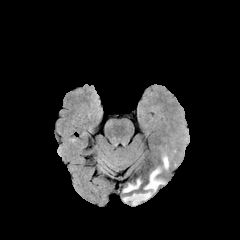
FLAIR MRI.
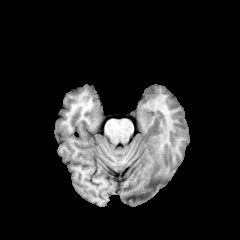
T1-weighted MRI.
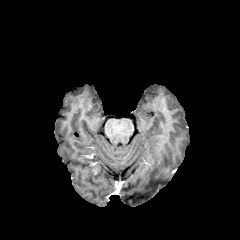
Same slice, post-contrast T1-weighted MR image.
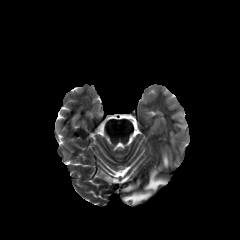
T2-weighted MR image.
3 edema regions appear at (x1=163, y1=155, x2=169, y2=168), (x1=122, y1=168, x2=166, y2=204), (x1=122, y1=179, x2=140, y2=192).